CT slice; Field of view 346x346 mm

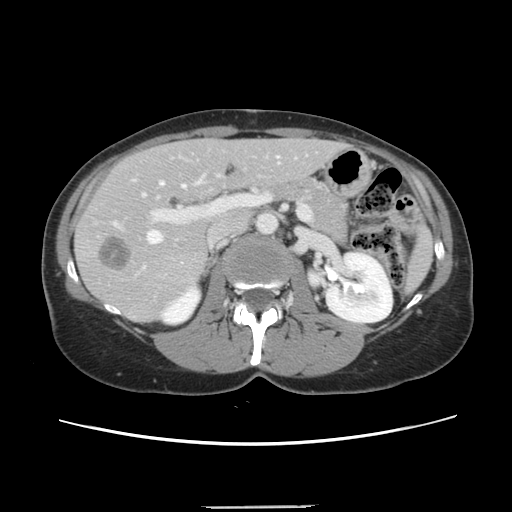 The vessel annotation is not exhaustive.
liver_tumor:
  - box(98, 236, 131, 270)
hepatic_vessel:
  - box(216, 175, 219, 176)
  - box(183, 185, 184, 186)
  - box(152, 210, 161, 221)
  - box(147, 230, 161, 243)
  - box(159, 181, 163, 184)
  - box(276, 156, 278, 163)
  - box(112, 221, 116, 224)
  - box(131, 179, 135, 180)
  - box(196, 177, 203, 183)
  - box(142, 266, 144, 268)
  - box(142, 193, 144, 195)